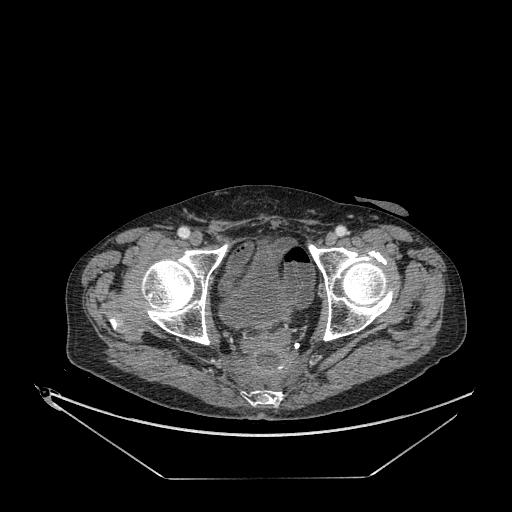

Computed tomography
Urinary bladder — x1=219, y1=239, x2=290, y2=325.